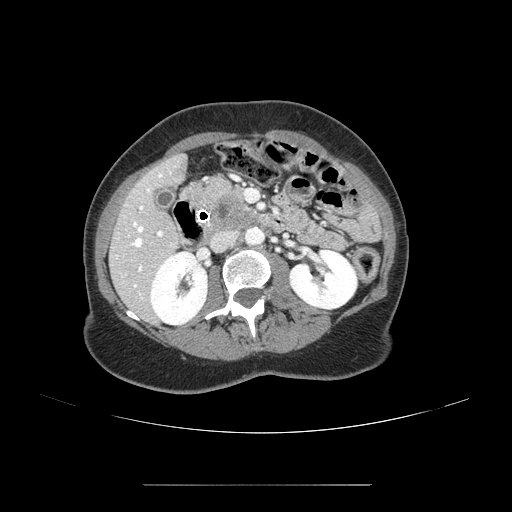

CT. Image size 512x512.

Pancreatic tumor: bounding box {"x1": 209, "y1": 193, "x2": 257, "y2": 229}.
Pancreas: bounding box {"x1": 204, "y1": 221, "x2": 247, "y2": 241}, {"x1": 184, "y1": 177, "x2": 260, "y2": 223}.